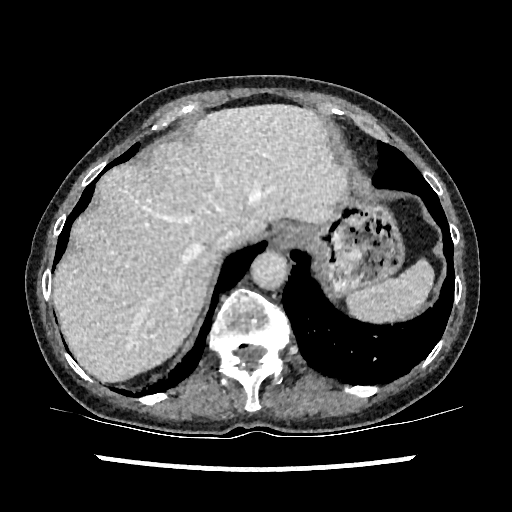 Liver | 512x512 px | CT slice

Liver: bounding box (54, 107, 346, 381).